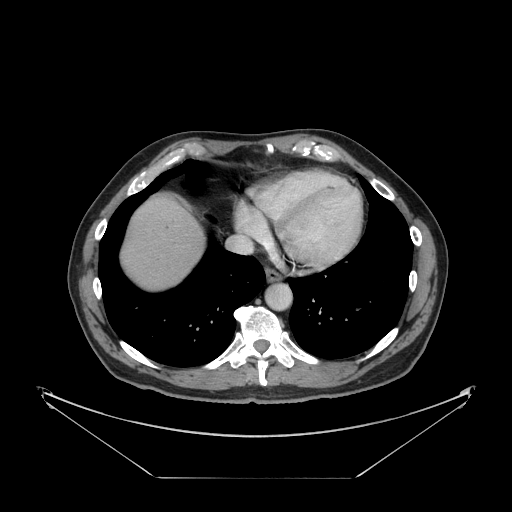

Computed tomography

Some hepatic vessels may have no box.
The hepatic vessel is at {"x1": 232, "y1": 226, "x2": 257, "y2": 253}.